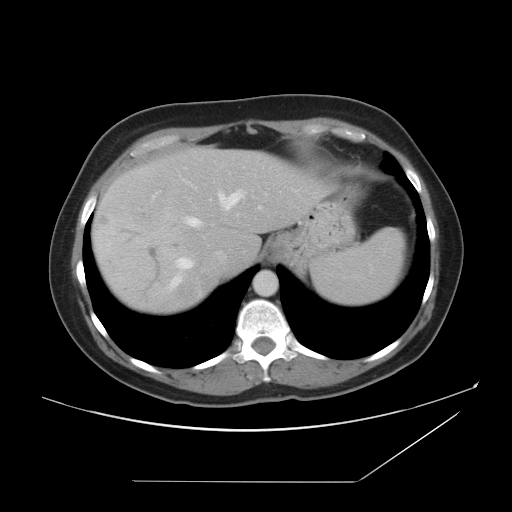
Abdomen. Computed tomography. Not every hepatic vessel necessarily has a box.
liver tumor: x1=100, y1=218, x2=107, y2=225 | hepatic vessel: x1=111, y1=232, x2=114, y2=233; x1=186, y1=217, x2=200, y2=226; x1=219, y1=190, x2=243, y2=209; x1=176, y1=258, x2=192, y2=268; x1=126, y1=233, x2=128, y2=236